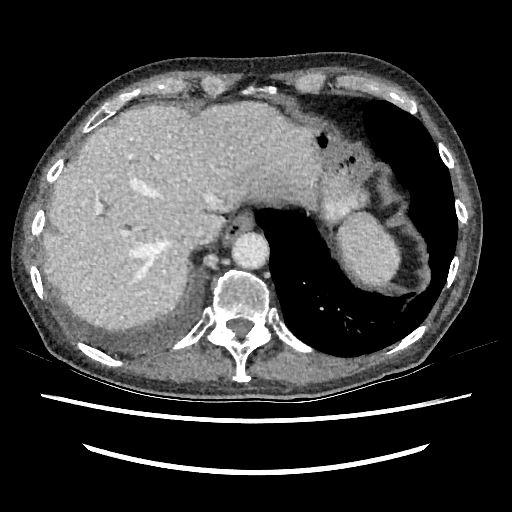
CT; Image size 512x512

{
  "liver": [
    "l=42, t=101, r=321, b=329"
  ]
}